CT scan slice. Slice 46/99. Image size 512x512.

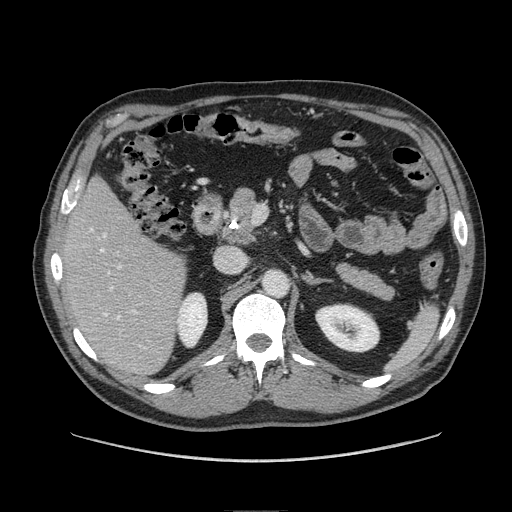 Pancreas: <box>330,259,397,304</box>, <box>219,185,263,246</box>.